Image width 240 mm
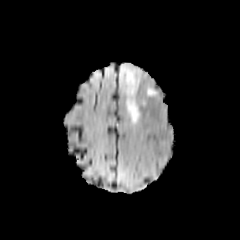
FLAIR MRI.
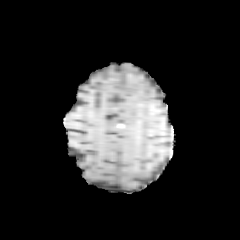
T1-weighted MR of the same slice.
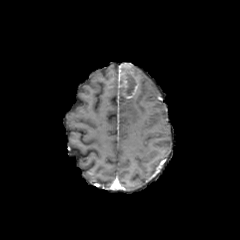
Post-contrast T1-weighted MR of the same slice.
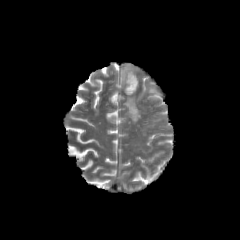
Same slice, T2-weighted MRI.
Enhancing tumor: bbox(120, 64, 138, 98).
Non-enhancing tumor core: bbox(120, 74, 137, 95).
Edema: bbox(125, 95, 140, 121).